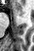

Hippocampus | MRI
Annotated regions:
- anterior hippocampus: (x1=13, y1=4, x2=22, y2=15)